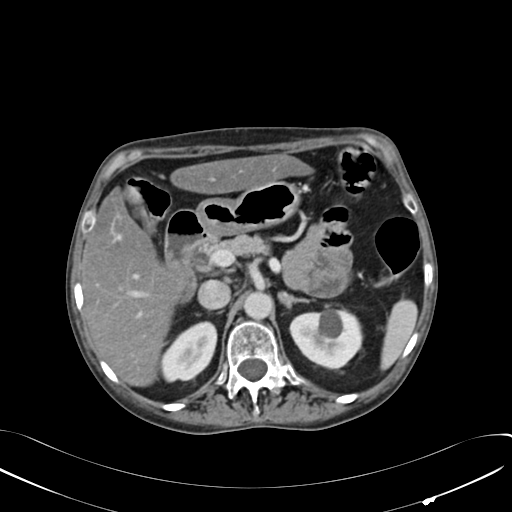
512x512; CT scan slice
Kidney at [291,312,360,367], [163,323,215,379].
Focal liver lesion at [129,189,138,199].
Liver at [172,153,311,194], [81,187,188,385].